Computed tomography | Slice index 95 | Pelvis

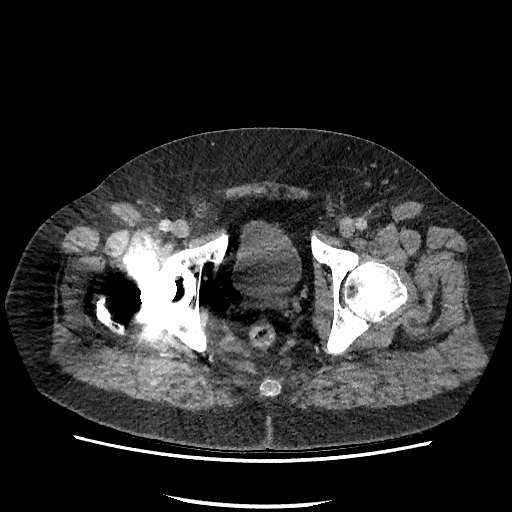 Urinary bladder: bounding box 234, 220, 301, 299.